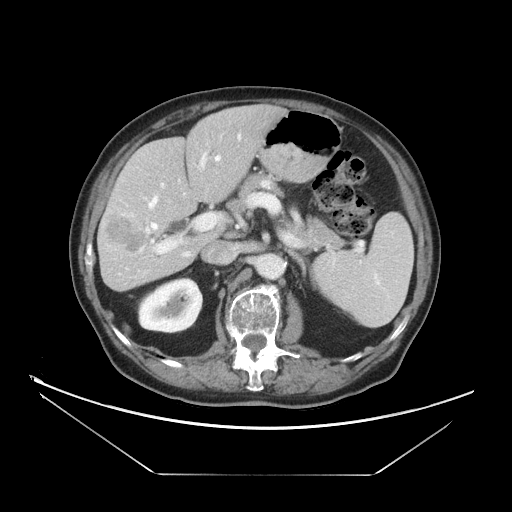
Liver, CT scan slice

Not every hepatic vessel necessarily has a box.
hepatic vessel: {"x1": 139, "y1": 248, "x2": 143, "y2": 251}, {"x1": 151, "y1": 223, "x2": 157, "y2": 228}, {"x1": 214, "y1": 155, "x2": 220, "y2": 161}, {"x1": 183, "y1": 253, "x2": 189, "y2": 254}, {"x1": 202, "y1": 161, "x2": 202, "y2": 164}, {"x1": 238, "y1": 134, "x2": 239, "y2": 139}, {"x1": 203, "y1": 157, "x2": 203, "y2": 160}, {"x1": 145, "y1": 228, "x2": 150, "y2": 233}, {"x1": 148, "y1": 196, "x2": 157, "y2": 209}, {"x1": 150, "y1": 239, "x2": 175, "y2": 254} | liver tumor: {"x1": 106, "y1": 212, "x2": 147, "y2": 251}